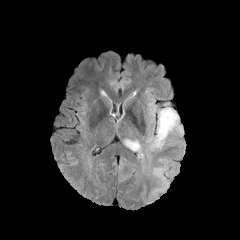
FLAIR MR image.
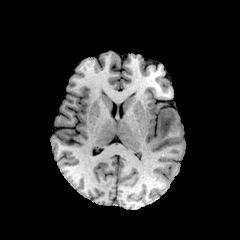
T1-weighted MRI.
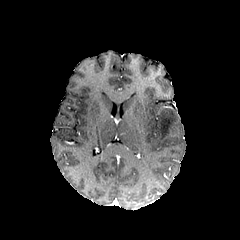
Same slice, post-contrast T1-weighted MR.
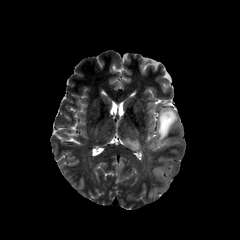
T2-weighted MRI of the same slice.
Brain
2 edema regions are bounded by x1=154, y1=109, x2=177, y2=147; x1=123, y1=138, x2=141, y2=151.